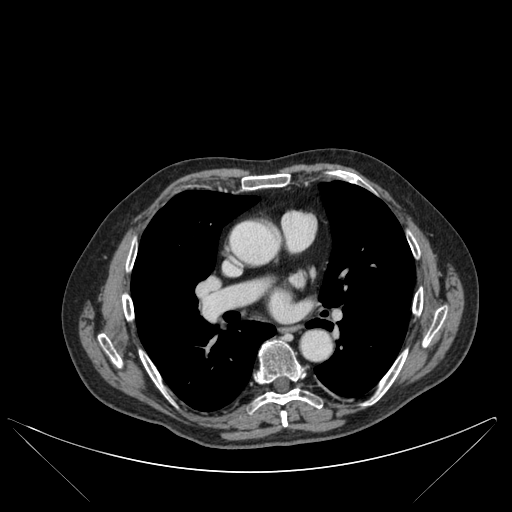

CT | Thorax
Segmented structures:
• lung: x1=314, y1=181, x2=414, y2=397; x1=131, y1=190, x2=275, y2=411; x1=305, y1=310, x2=332, y2=330
• bone: x1=252, y1=388, x2=321, y2=411; x1=126, y1=241, x2=136, y2=270; x1=98, y1=334, x2=122, y2=367; x1=413, y1=287, x2=422, y2=314; x1=408, y1=235, x2=419, y2=257; x1=335, y1=170, x2=362, y2=183; x1=281, y1=411, x2=287, y2=426; x1=139, y1=350, x2=165, y2=393; x1=242, y1=173, x2=289, y2=189; x1=363, y1=349, x2=407, y2=405; x1=423, y1=307, x2=446, y2=346; x1=122, y1=294, x2=133, y2=320; x1=255, y1=341, x2=305, y2=383